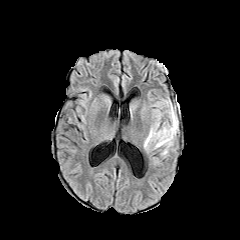
FLAIR MR.
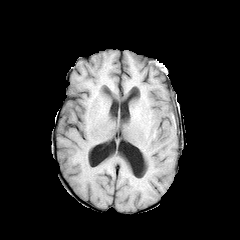
T1-weighted MR.
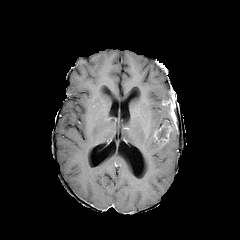
Post-contrast T1-weighted MRI of the same slice.
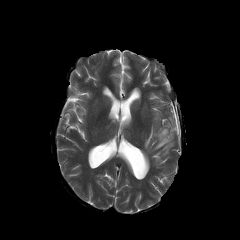
T2-weighted magnetic resonance.
240x240
{"edema": ["(163, 106, 170, 119)", "(144, 122, 178, 155)"], "enhancing_tumor": ["(162, 101, 177, 133)"]}